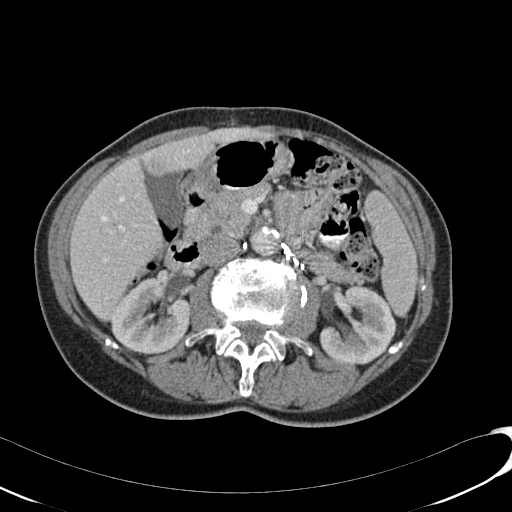
Liver. Computed tomography. 512x512. hepatic lesion: 146,157,166,174 | kidney: 112,279,189,352; 321,287,395,364 | liver: 71,129,272,319